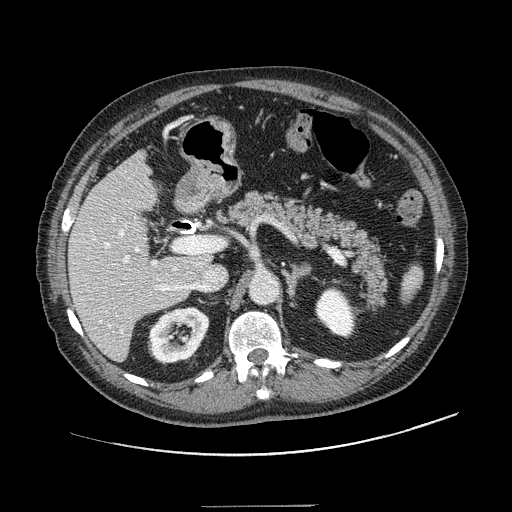
Computed tomography

<segmentation>
  <pancreas>(227,190,388,313)</pancreas>
</segmentation>